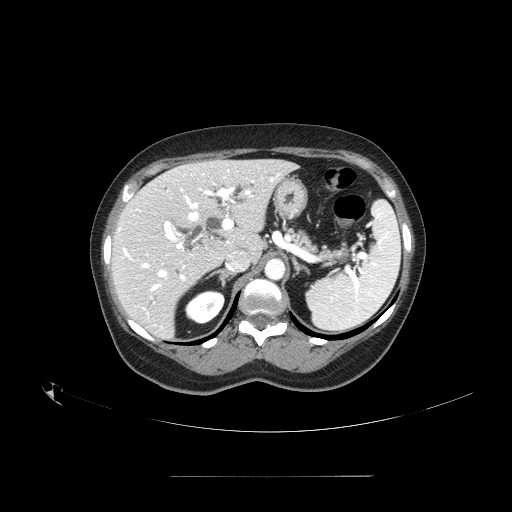 CT scan slice.
The pancreas appears at 289:226:351:262.